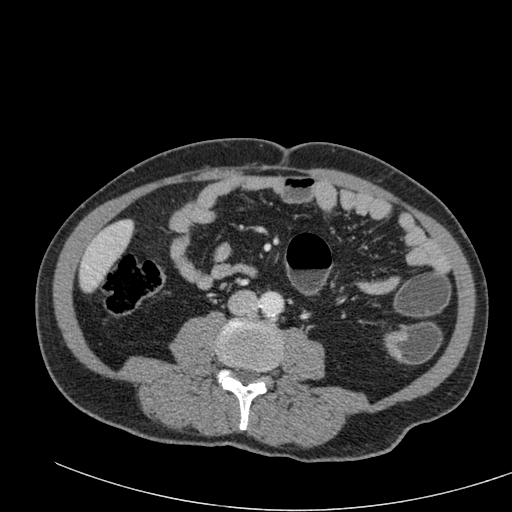
CT image, Liver
Liver — <bbox>80, 220, 132, 291</bbox>.